240x240 px. Brain.
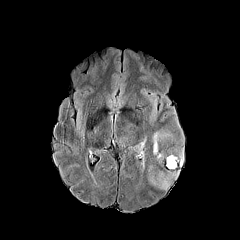
FLAIR MR image.
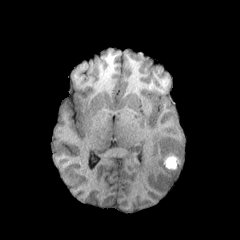
T1-weighted MR image.
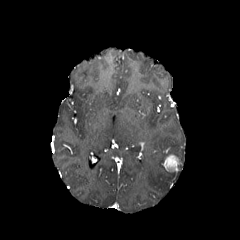
Post-contrast T1-weighted MRI.
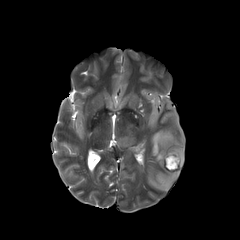
Same slice, T2-weighted MR.
The enhancing tumor is bounded by {"x1": 164, "y1": 153, "x2": 181, "y2": 170}. The edema appears at {"x1": 153, "y1": 133, "x2": 162, "y2": 159}.